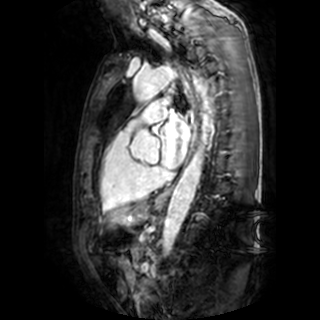

320x320, MRI
- left atrium: [160,114,189,168]